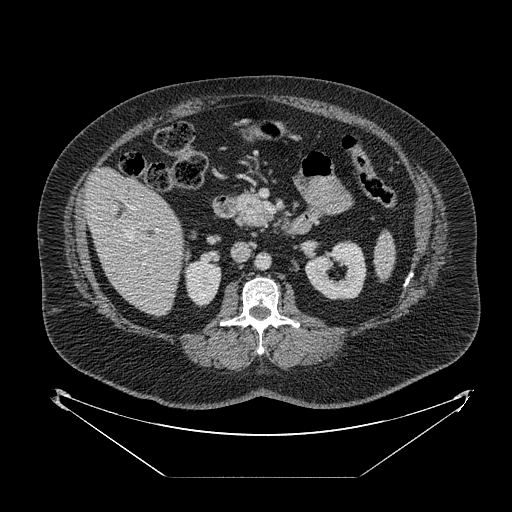

CT slice
Pancreas = 233 193 268 227.